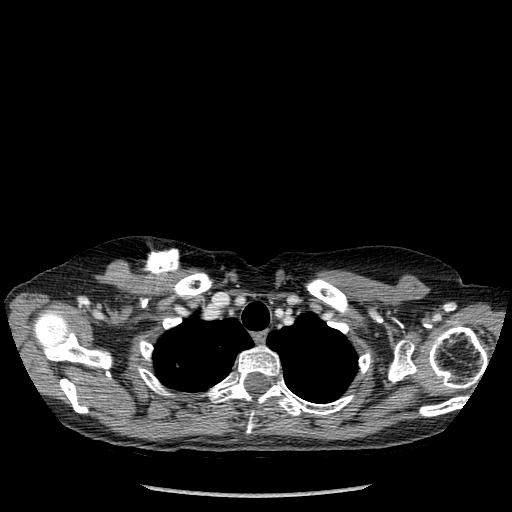 Chest | CT | 512x512 px
13 bone regions are bounded by {"x1": 173, "y1": 273, "x2": 211, "y2": 298}, {"x1": 323, "y1": 313, "x2": 348, "y2": 333}, {"x1": 137, "y1": 367, "x2": 171, "y2": 394}, {"x1": 388, "y1": 343, "x2": 425, "y2": 382}, {"x1": 139, "y1": 340, "x2": 153, "y2": 360}, {"x1": 33, "y1": 310, "x2": 111, "y2": 378}, {"x1": 419, "y1": 396, "x2": 468, "y2": 416}, {"x1": 163, "y1": 317, "x2": 181, "y2": 328}, {"x1": 428, "y1": 325, "x2": 487, "y2": 388}, {"x1": 59, "y1": 379, "x2": 87, "y2": 413}, {"x1": 359, "y1": 353, "x2": 371, "y2": 373}, {"x1": 306, "y1": 279, "x2": 349, "y2": 314}, {"x1": 206, "y1": 345, "x2": 353, "y2": 432}. 2 lung regions are located at {"x1": 267, "y1": 312, "x2": 357, "y2": 403}, {"x1": 153, "y1": 302, "x2": 269, "y2": 392}.